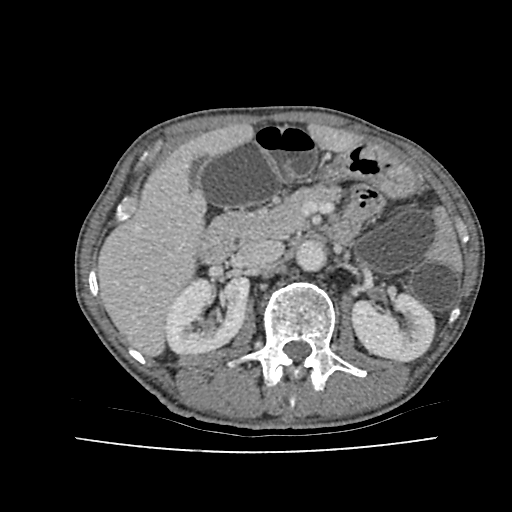
Computed tomography; Image size 512x512; Abdomen
Kidney = (x1=352, y1=295, x2=433, y2=360), (x1=165, y1=278, x2=248, y2=353).
Liver = (x1=99, y1=127, x2=249, y2=352), (x1=313, y1=128, x2=355, y2=148).